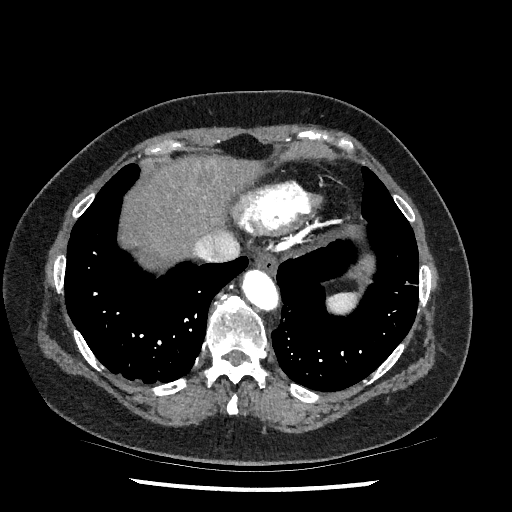

Abdomen | CT image

The liver is at {"x1": 125, "y1": 157, "x2": 260, "y2": 262}.